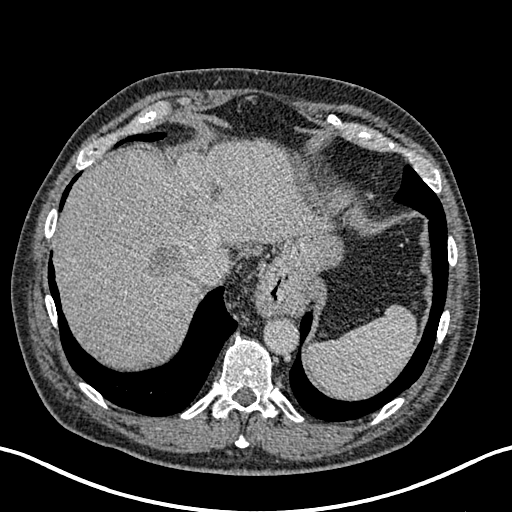 Abdomen; Computed tomography
Focal liver lesion — bbox=[207, 185, 222, 199]; bbox=[146, 243, 183, 278]; bbox=[177, 197, 212, 218]; bbox=[124, 350, 134, 363].
Liver — bbox=[55, 142, 335, 366].